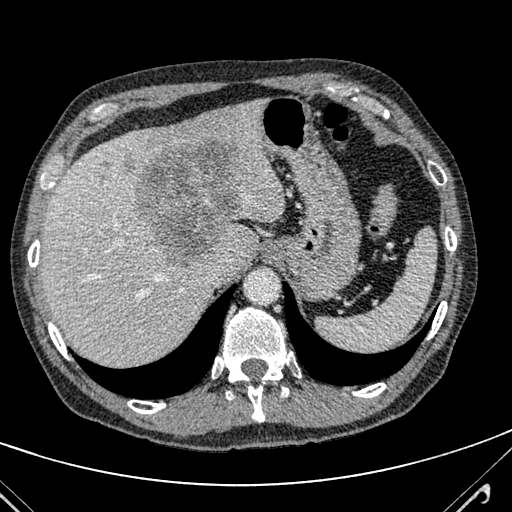

Computed tomography
{
  "liver": [
    "42,99,284,365"
  ],
  "liver_lesion": [
    "135,136,241,267",
    "125,159,133,167"
  ]
}